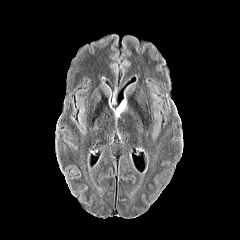
FLAIR MR image.
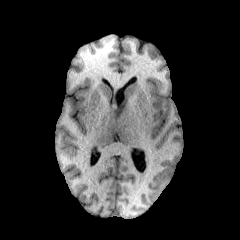
T1-weighted MR.
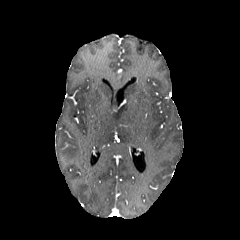
Post-contrast T1-weighted magnetic resonance of the same slice.
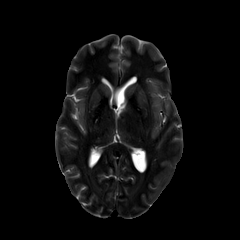
T2-weighted MR image of the same slice.
Head
edema:
  - l=115, t=102, r=127, b=116